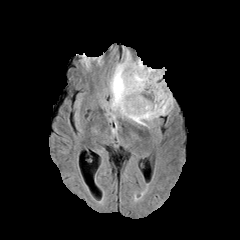
FLAIR MR.
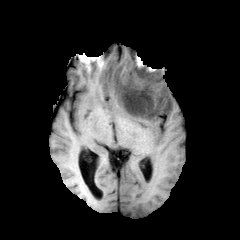
T1-weighted MR image.
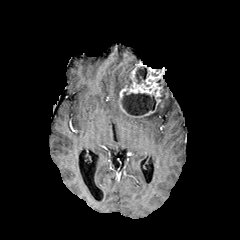
Same slice, post-contrast T1-weighted magnetic resonance.
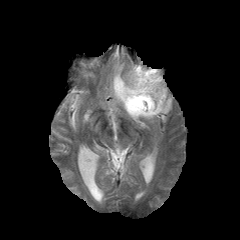
T2-weighted MR image.
240x240 px.
non-enhancing_tumor_core:
  - box(157, 86, 165, 106)
  - box(121, 92, 156, 116)
  - box(135, 66, 147, 83)
enhancing_tumor:
  - box(117, 62, 163, 115)
edema:
  - box(125, 94, 172, 126)
  - box(108, 51, 135, 114)